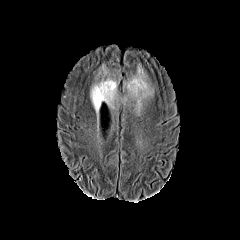
FLAIR MR.
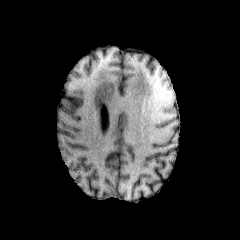
T1-weighted MR image.
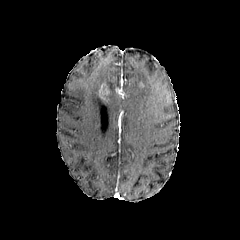
Post-contrast T1-weighted magnetic resonance of the same slice.
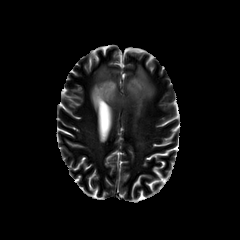
T2-weighted MR image.
Head
2 edema regions are bounded by [127, 66, 154, 111], [90, 66, 119, 117]. The enhancing tumor is bounded by [115, 86, 124, 97].